Computed tomography | Field of view 350 mm wide, 0.70 mm slice spacing 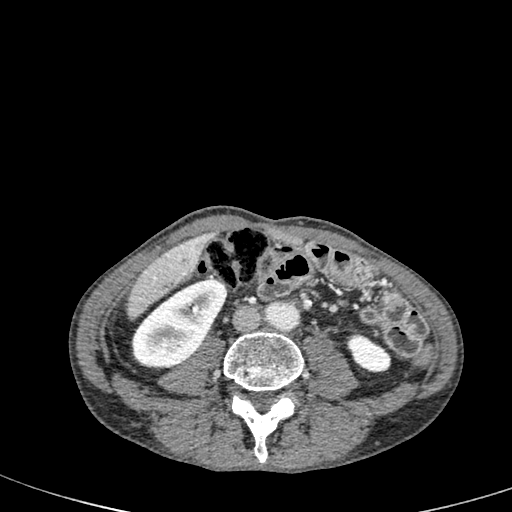
2 kidney regions are located at 348:336:389:371, 133:280:224:366. The liver is at 126:234:212:318.